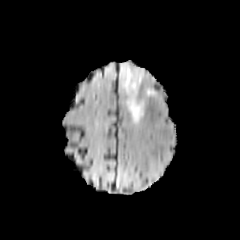
FLAIR magnetic resonance.
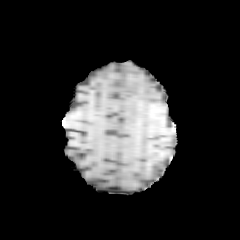
T1-weighted MR image.
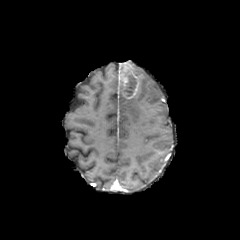
Same slice, post-contrast T1-weighted magnetic resonance.
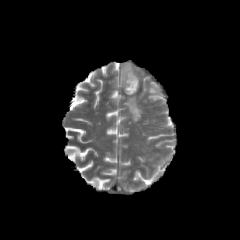
T2-weighted magnetic resonance.
2 edema regions are located at left=126, top=88, right=143, bottom=121; left=134, top=64, right=142, bottom=83. The non-enhancing tumor core appears at left=120, top=74, right=137, bottom=98. The enhancing tumor lies within left=121, top=62, right=139, bottom=98.